Slice 240/536. CT image.

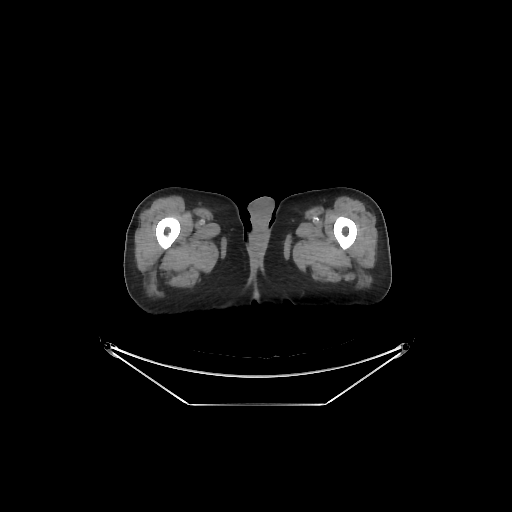 2 bone regions are bounded by [334, 216, 356, 249], [156, 216, 180, 249].